Computed tomography

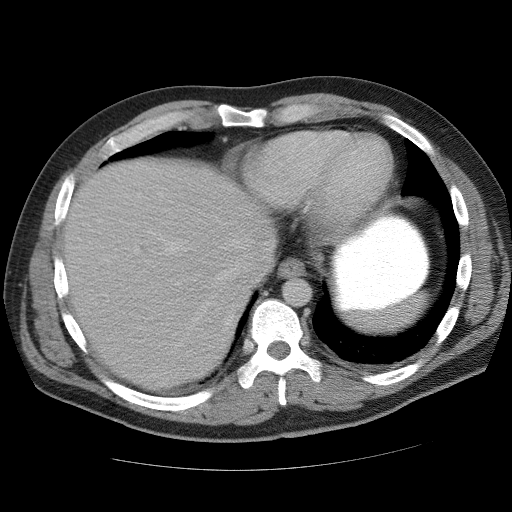
The spleen is at box=[346, 294, 427, 332].